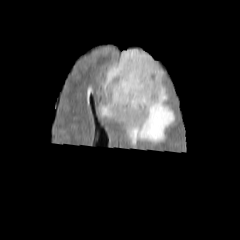
FLAIR magnetic resonance.
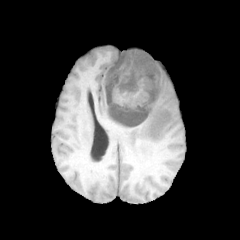
T1-weighted MRI.
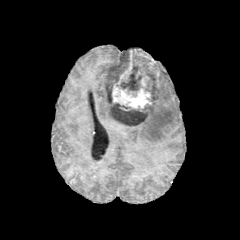
Post-contrast T1-weighted magnetic resonance of the same slice.
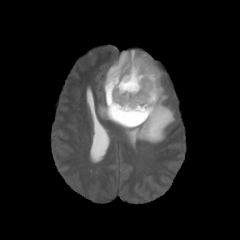
T2-weighted MR.
Head.
2 enhancing tumor regions are located at box(112, 74, 152, 109); box(117, 62, 132, 84). The edema appears at box(98, 89, 175, 149). The non-enhancing tumor core lies within box(104, 48, 161, 126).